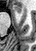 MRI slice, 36x51 px
Anterior hippocampus at l=15, t=6, r=21, b=12.